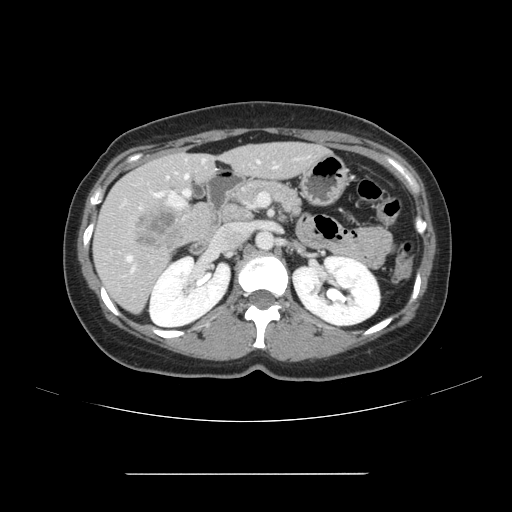
CT slice. Abdomen.
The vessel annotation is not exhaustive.
<segmentation>
  <hepatic_vessel>x1=131 y1=266 x2=134 y2=271, x1=274 y1=166 x2=276 y2=167, x1=153 y1=193 x2=162 y2=197, x1=167 y1=176 x2=168 y2=178, x1=257 y1=161 x2=259 y2=163, x1=185 y1=174 x2=188 y2=178, x1=202 y1=159 x2=204 y2=162, x1=127 y1=256 x2=132 y2=261</hepatic_vessel>
  <liver_tumor>x1=136 y1=211 x2=174 y2=233, x1=137 y1=236 x2=157 y2=247</liver_tumor>
</segmentation>